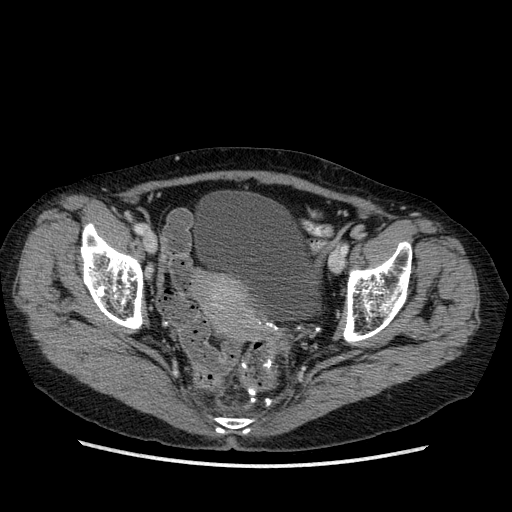

Pelvis; CT image

The urinary bladder lies within [191, 190, 321, 311].